Head | Image size 240x240 | Slice 53 of 155
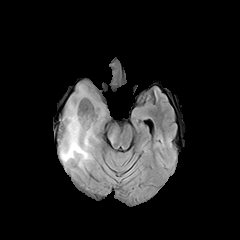
FLAIR MR.
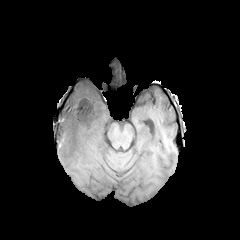
Same slice, T1-weighted MR.
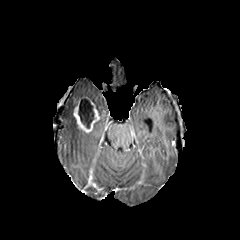
Post-contrast T1-weighted magnetic resonance of the same slice.
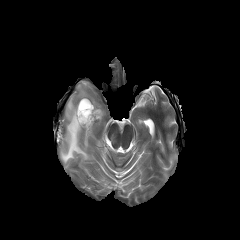
T2-weighted MR image.
{
  "edema": [
    "rect(60, 85, 105, 171)"
  ],
  "enhancing_tumor": [
    "rect(92, 104, 99, 120)",
    "rect(72, 106, 93, 132)"
  ],
  "non-enhancing_tumor_core": [
    "rect(77, 100, 94, 127)",
    "rect(96, 106, 103, 119)"
  ]
}